Image size 240x240, Slice 86 of 155
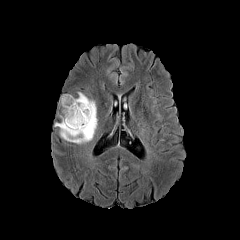
FLAIR magnetic resonance.
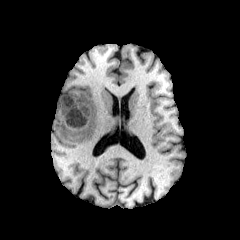
T1-weighted MRI.
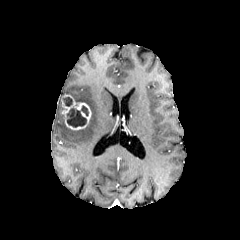
Post-contrast T1-weighted magnetic resonance.
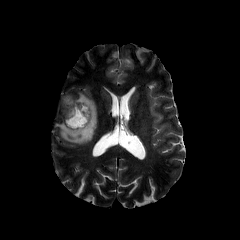
T2-weighted MR image.
The edema is located at [x1=54, y1=92, x2=97, y2=144]. The enhancing tumor appears at [x1=61, y1=94, x2=90, y2=129]. 2 non-enhancing tumor core regions are bounded by [x1=66, y1=108, x2=87, y2=127], [x1=63, y1=96, x2=72, y2=106].